Field of view 35x55 mm, MRI, Slice index 25, 35x55 px 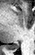
The posterior hippocampus is at [10,45,18,49].